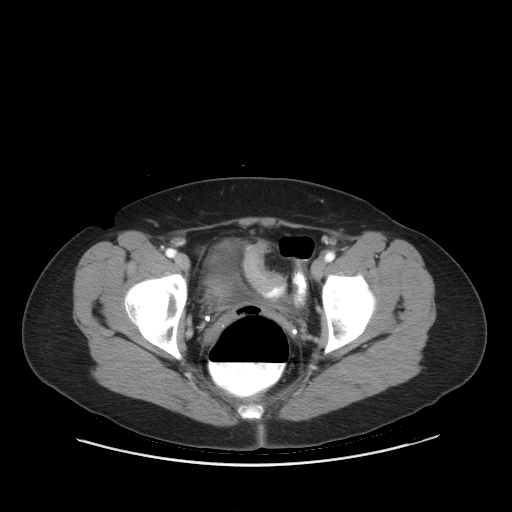 CT slice

{
  "colon_tumor": [
    "244:242:284:292",
    "291:284:297:293"
  ]
}